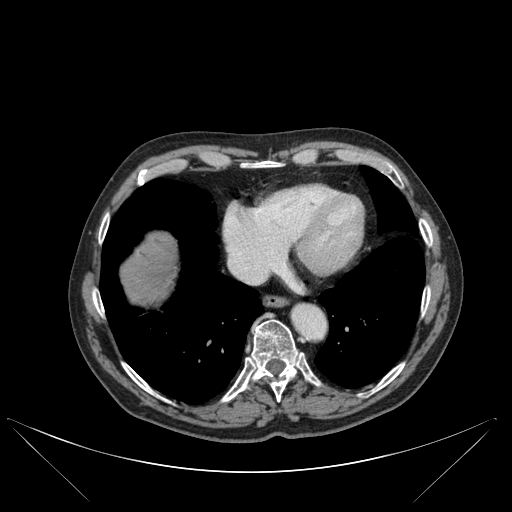 CT slice | Liver
10 bone regions appear at region(99, 214, 108, 242); region(222, 320, 319, 401); region(373, 363, 404, 392); region(384, 165, 397, 179); region(419, 219, 432, 245); region(122, 363, 153, 394); region(138, 170, 147, 184); region(421, 288, 430, 314); region(251, 162, 280, 167); region(92, 293, 104, 314). 2 lung regions are located at region(100, 178, 262, 403); region(315, 166, 424, 388). The liver is bounded by region(121, 233, 176, 305).